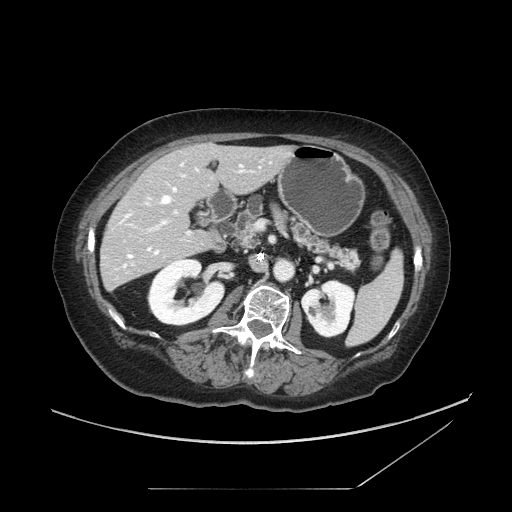

Image size 512x512; CT
Pancreatic tumor at 242 227 256 241.
Pancreas at 222 196 263 247, 290 221 359 270.